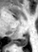
Magnetic resonance

Posterior hippocampus = [x1=15, y1=36, x2=28, y2=46].